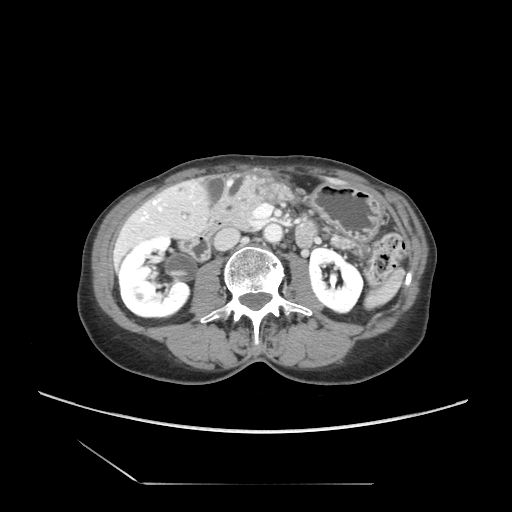

CT image, Image size 512x512
<segmentation>
  <pancreas>x1=329, y1=232, x2=358, y2=252; x1=235, y1=183, x2=296, y2=222</pancreas>
  <pancreatic_tumor>x1=262, y1=185, x2=278, y2=200</pancreatic_tumor>
</segmentation>